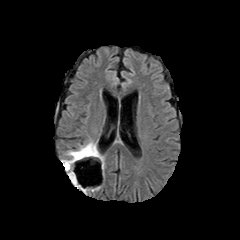
FLAIR MRI.
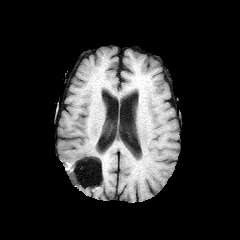
T1-weighted MRI of the same slice.
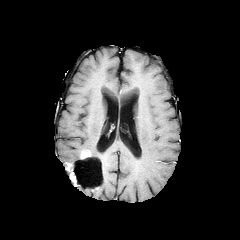
Post-contrast T1-weighted magnetic resonance.
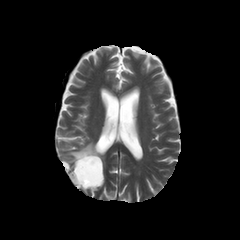
T2-weighted magnetic resonance.
Brain
The enhancing tumor is at left=78, top=149, right=90, bottom=158. The non-enhancing tumor core appears at left=67, top=147, right=101, bottom=182. 2 edema regions are bounded by left=96, top=150, right=104, bottom=164; left=62, top=137, right=96, bottom=169.